CT scan slice, Liver
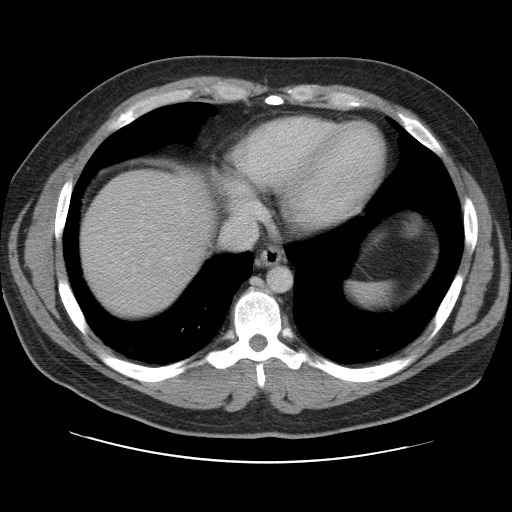

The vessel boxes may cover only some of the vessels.
Hepatic vessel: rect(125, 252, 127, 254); rect(133, 268, 135, 271).